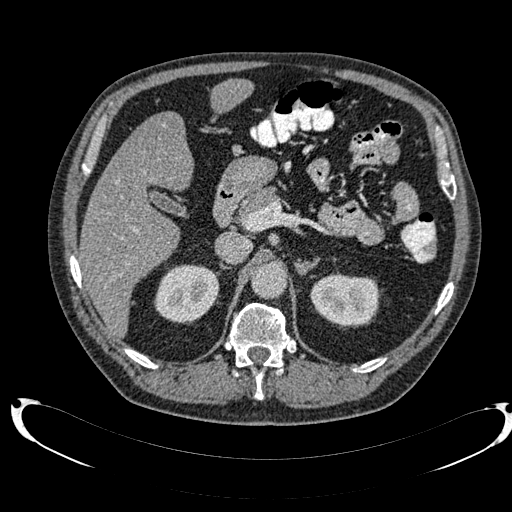
CT. Image size 512x512. Liver. 2 kidney regions are bounded by <box>310,273,379,326</box>, <box>155,265,218,322</box>. The hepatic lesion lies within <box>150,113,182,139</box>. 2 liver regions are located at <box>211,79,253,112</box>, <box>80,115,192,337</box>.